Slice 313 of 605; Image size 512x512; CT; Liver
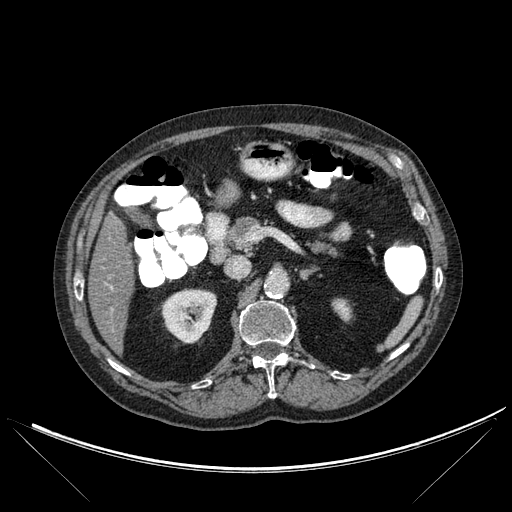
kidney:
  - [332, 299, 350, 320]
  - [162, 289, 216, 342]
liver:
  - [89, 211, 134, 355]
bone:
  - [390, 343, 408, 358]
  - [108, 360, 129, 374]
  - [239, 301, 295, 345]
  - [193, 379, 210, 387]
  - [252, 353, 290, 397]
  - [331, 371, 349, 379]
  - [435, 268, 442, 288]
  - [75, 281, 82, 299]